Image size 240x240 | Brain | Field of view 240x240 mm
FLAIR MRI.
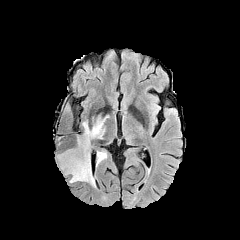
T1-weighted MR image.
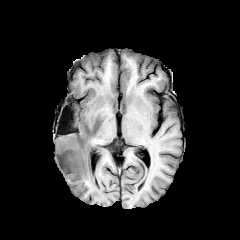
Post-contrast T1-weighted MR.
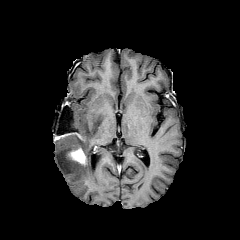
T2-weighted MRI.
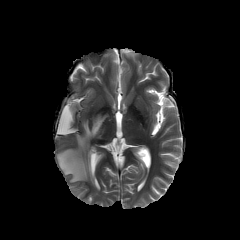
Enhancing tumor at box=[68, 148, 86, 163].
Edema at box=[57, 116, 108, 187]; box=[97, 151, 105, 164].
Non-enhancing tumor core at box=[72, 134, 84, 151]; box=[65, 150, 75, 161].